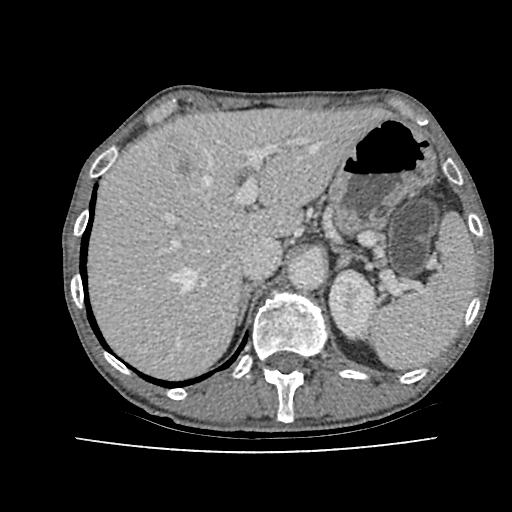
Computed tomography, 512x512 px
Kidney at 330, 274, 373, 336.
Hepatic lesion at 176, 156, 191, 175.
Liver at 89, 110, 380, 378.